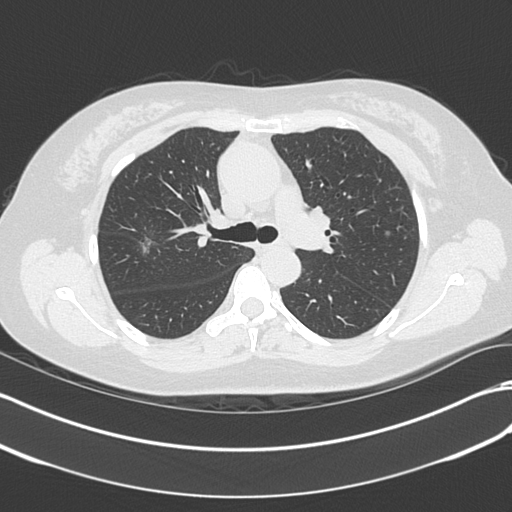 CT scan slice | Image size 512x512
Segmented structures:
- lung tumor: (left=140, top=236, right=152, bottom=255)